Heart | Slice 66/120 | MRI slice 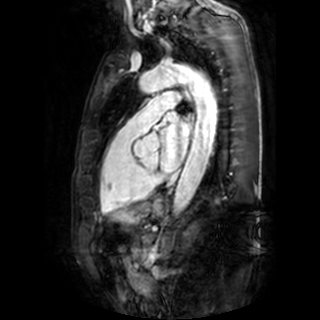
Left atrium at (left=159, top=112, right=189, bottom=171).